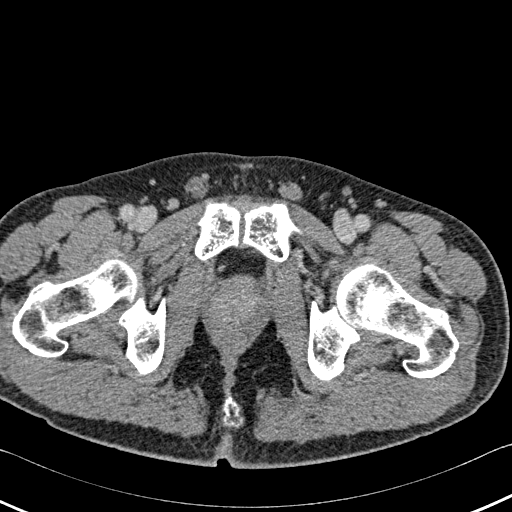 CT.

4 bone regions are located at <bbox>224, 397, 242, 428</bbox>, <bbox>0, 260, 165, 373</bbox>, <bbox>195, 203, 299, 262</bbox>, <bbox>308, 264, 458, 380</bbox>.